Slice 64/118 | CT slice
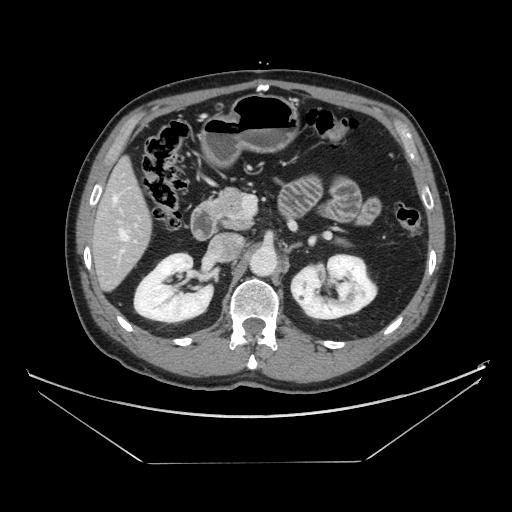 Pancreas: (x1=217, y1=188, x2=247, y2=229), (x1=336, y1=239, x2=348, y2=244).